Field of view 240 mm wide, 1.00 mm slice spacing. 240x240 px. Slice index 75. Head.
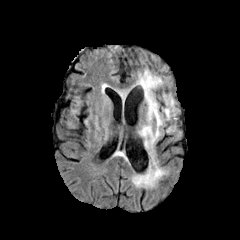
FLAIR magnetic resonance.
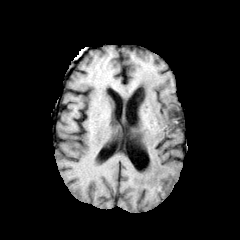
T1-weighted MR image of the same slice.
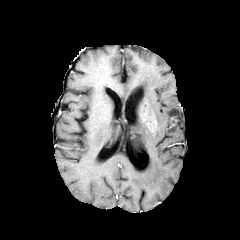
Post-contrast T1-weighted MRI.
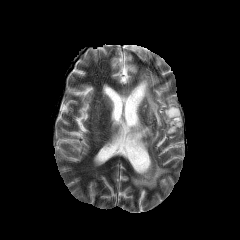
T2-weighted MR.
Findings:
- edema: box=[132, 69, 179, 188]; box=[118, 89, 128, 97]